CT slice; Field of view 398 mm wide, 5.00 mm slice spacing; Slice index 16 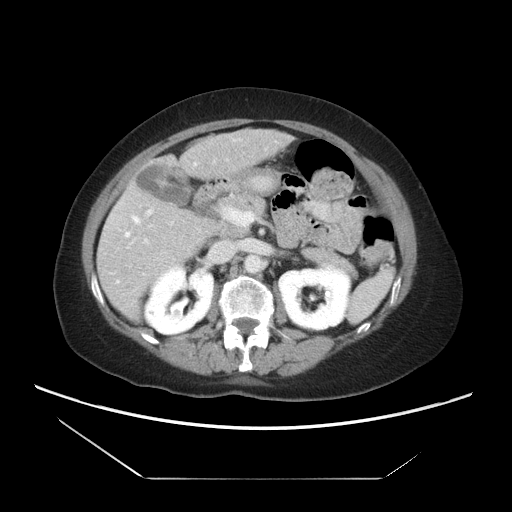
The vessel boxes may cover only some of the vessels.
hepatic_vessel:
  - rect(132, 216, 140, 223)
  - rect(116, 280, 119, 282)
  - rect(147, 209, 152, 214)
  - rect(194, 163, 196, 165)
  - rect(144, 239, 147, 242)
  - rect(233, 140, 236, 141)
  - rect(125, 232, 129, 236)